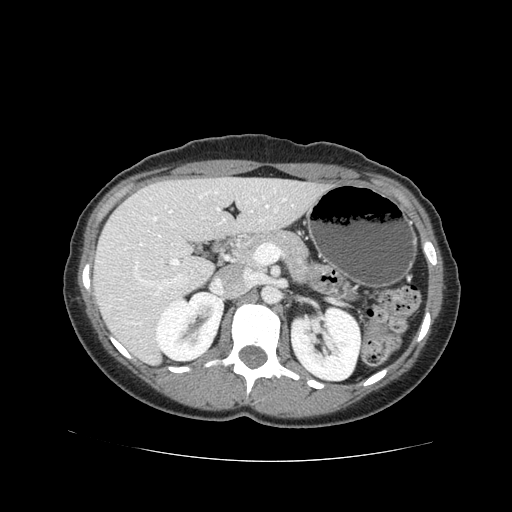 CT
<segmentation>
  <pancreas>(left=232, top=231, right=309, bottom=283)</pancreas>
</segmentation>